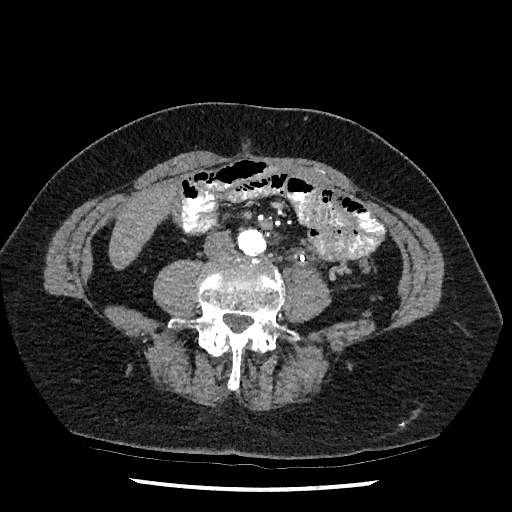

Image size 512x512; CT image

Liver: bounding box rect(109, 182, 173, 268).